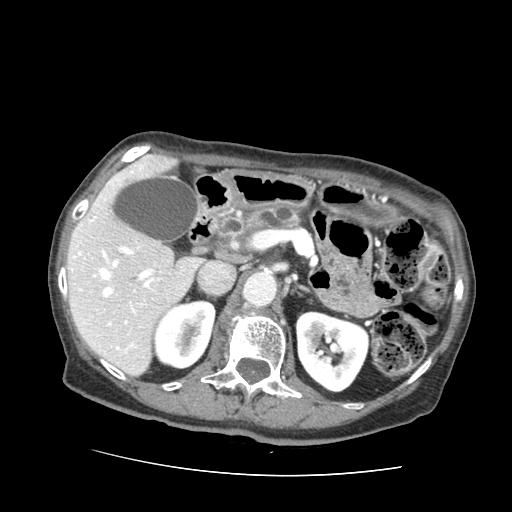 Computed tomography
Pancreas = 237,206,301,234.